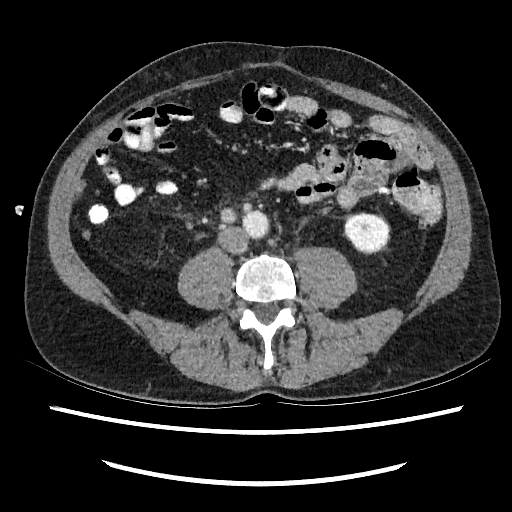
Abdomen. CT.
Annotated regions:
• kidney: 345:214:387:251